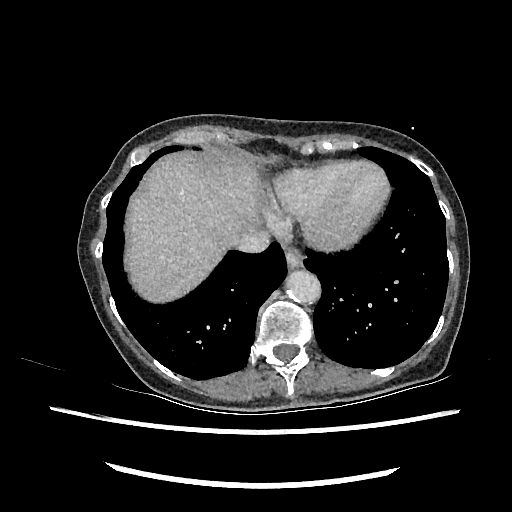

Liver, 512x512 px, CT scan slice
- liver: box(129, 157, 258, 300)